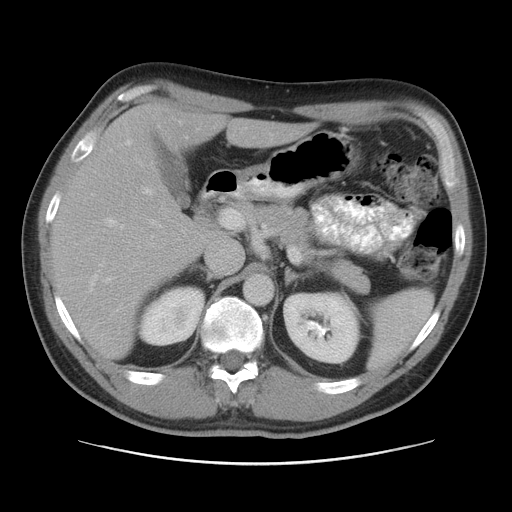 CT slice, Image size 512x512
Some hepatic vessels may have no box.
Hepatic vessel: bounding box (144, 189, 151, 193), (119, 225, 122, 227), (126, 140, 131, 144), (90, 274, 96, 290), (105, 218, 118, 226), (221, 209, 243, 227).